Slice index 64
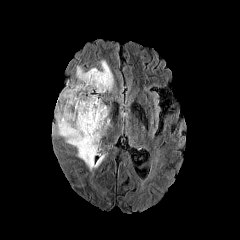
FLAIR magnetic resonance.
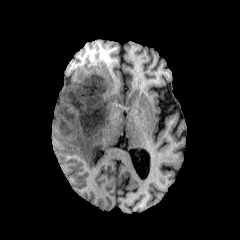
T1-weighted magnetic resonance.
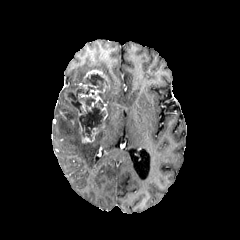
Post-contrast T1-weighted MRI of the same slice.
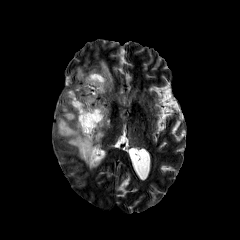
T2-weighted magnetic resonance.
Segmented structures:
- edema: [72, 66, 87, 82], [99, 61, 113, 92], [55, 106, 106, 171]
- enhancing tumor: [77, 100, 87, 116], [81, 128, 98, 143], [78, 89, 103, 102]
- non-enhancing tumor core: [59, 73, 107, 143]